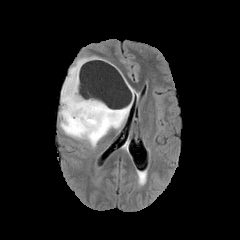
FLAIR magnetic resonance.
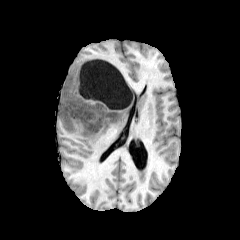
Same slice, T1-weighted MR.
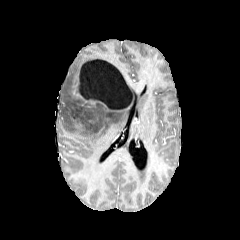
Post-contrast T1-weighted magnetic resonance of the same slice.
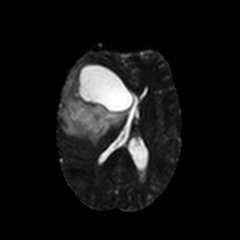
T2-weighted MRI.
<segmentation>
  <non-enhancing_tumor_core>64:74:122:131</non-enhancing_tumor_core>
  <edema>58:56:132:146</edema>
</segmentation>